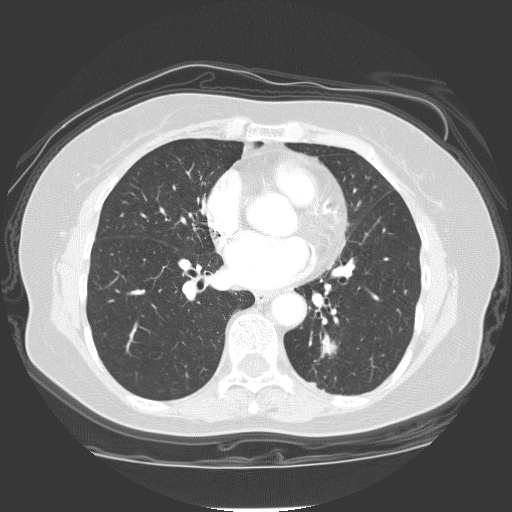
CT image | Lung
Lung tumor — <box>322,336,335,353</box>.